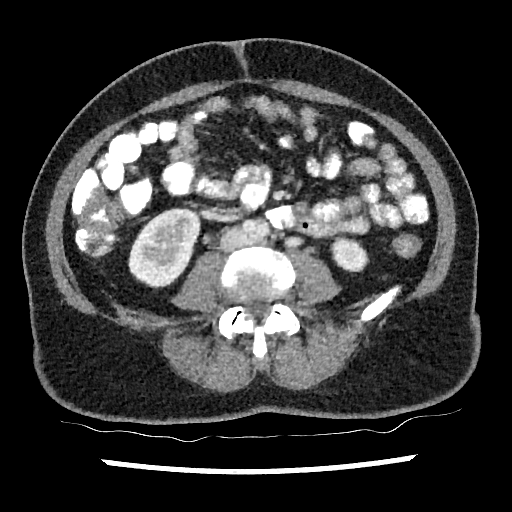
CT slice
Kidney = box(334, 244, 365, 270); box(129, 209, 199, 285).